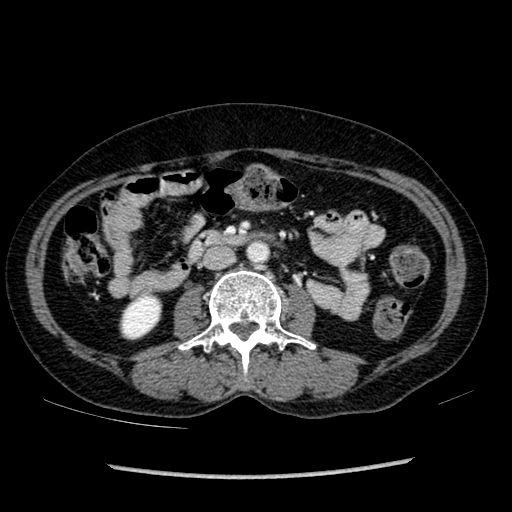

CT image; Abdomen
Kidney — <bbox>122, 295, 159, 338</bbox>.